Slice index 87 | Head
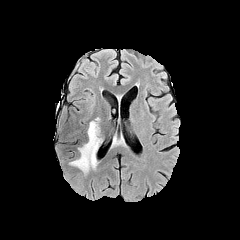
FLAIR MR image.
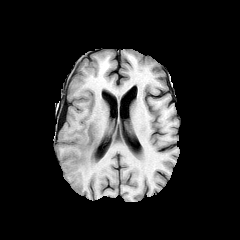
Same slice, T1-weighted MR.
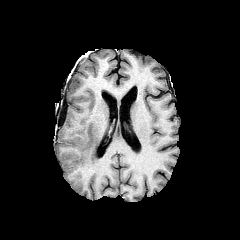
Post-contrast T1-weighted MRI.
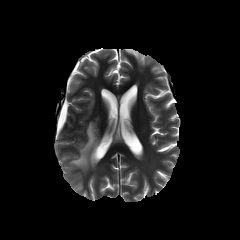
T2-weighted MRI.
The edema is bounded by (69,117,101,174).